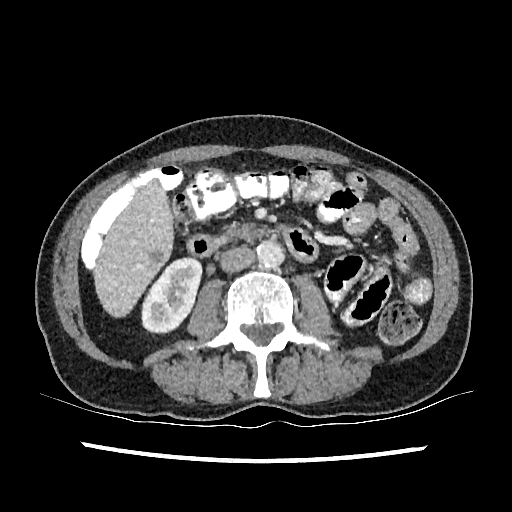 CT. Abdomen. liver:
  - [95,177,171,315]
kidney:
  - [142,259,201,331]
focal_liver_lesion:
  - [148,250,163,263]